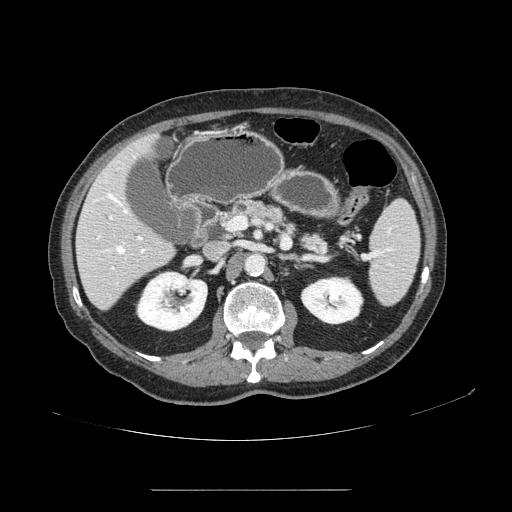
CT slice
The pancreas is bounded by l=228, t=198, r=328, b=256.